Slice index 64
FLAIR MR.
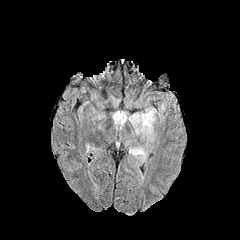
T1-weighted MRI.
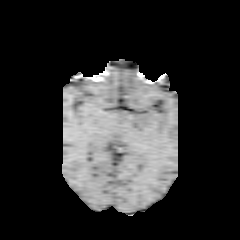
Post-contrast T1-weighted magnetic resonance.
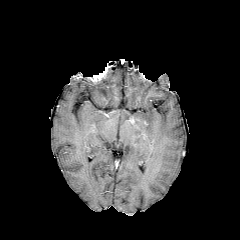
T2-weighted magnetic resonance.
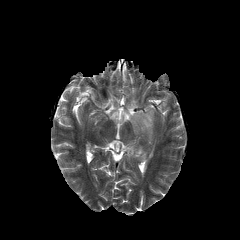
Edema: bounding box box(112, 110, 129, 131); box(126, 99, 140, 107); box(109, 95, 118, 107); box(129, 107, 157, 162).
Enhancing tumor: bounding box box(126, 115, 148, 130).